Image size 240x240
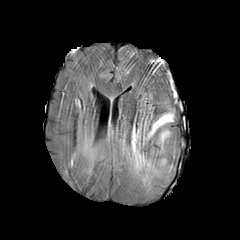
FLAIR magnetic resonance.
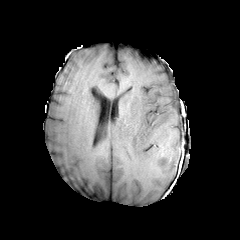
T1-weighted MR image of the same slice.
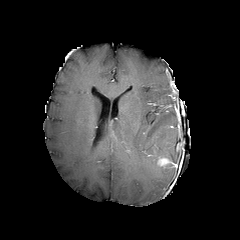
Post-contrast T1-weighted MR image of the same slice.
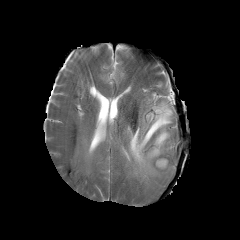
T2-weighted MRI.
The edema appears at region(126, 108, 174, 170).